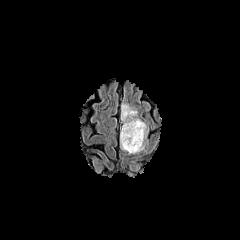
FLAIR MR.
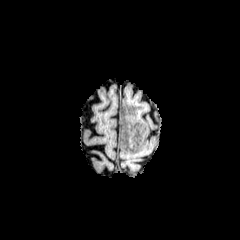
T1-weighted MR.
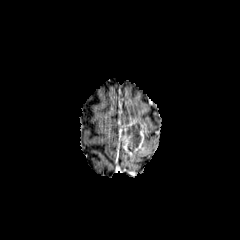
Post-contrast T1-weighted MRI.
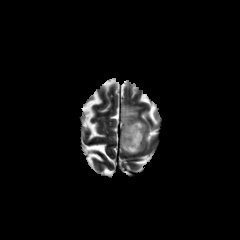
T2-weighted MR of the same slice.
Non-enhancing tumor core — l=126, t=122, r=141, b=151.
Edema — l=121, t=103, r=136, b=120.
Enhancing tumor — l=121, t=125, r=133, b=156; l=134, t=123, r=147, b=152.